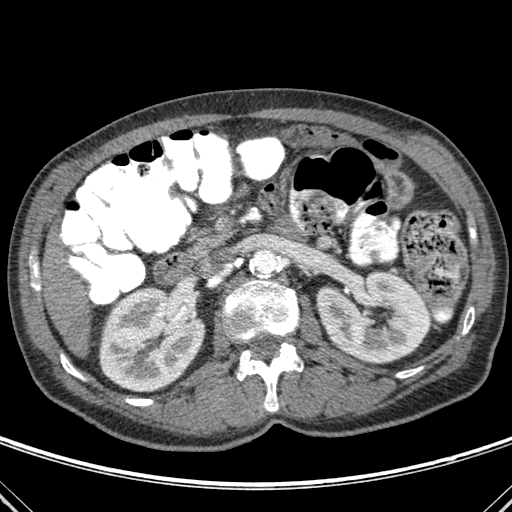 Computed tomography
bone:
  - (396, 366, 422, 378)
  - (125, 398, 152, 406)
  - (224, 276, 298, 343)
  - (29, 257, 39, 290)
  - (60, 354, 84, 380)
  - (462, 307, 474, 334)
  - (245, 207, 259, 220)
  - (237, 343, 303, 411)
liver:
  - (44, 226, 93, 356)
kidney:
  - (318, 273, 429, 362)
  - (100, 289, 203, 390)